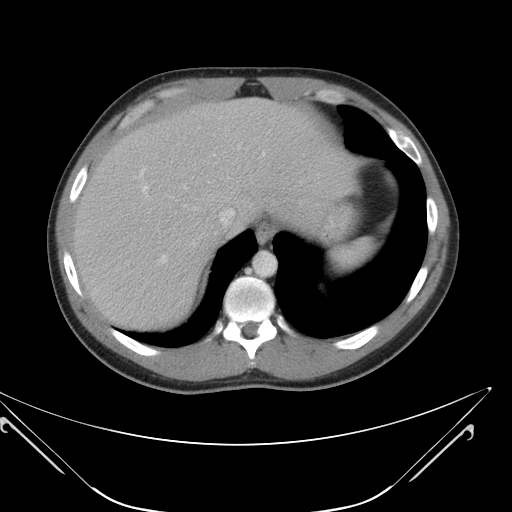

CT image
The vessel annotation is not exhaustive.
<segmentation>
  <hepatic_vessel>bbox(160, 255, 166, 262); bbox(220, 209, 234, 225); bbox(184, 186, 186, 188); bbox(143, 186, 146, 190); bbox(140, 169, 143, 174)</hepatic_vessel>
</segmentation>